FLAIR magnetic resonance.
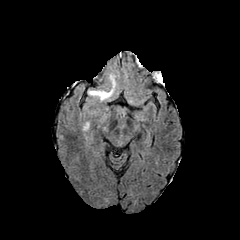
T1-weighted MR.
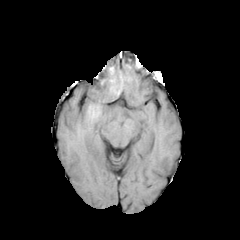
Post-contrast T1-weighted magnetic resonance.
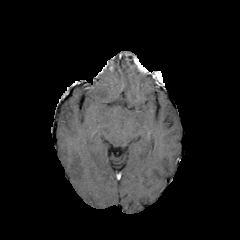
T2-weighted MR.
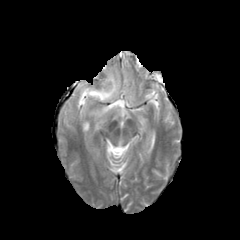
Image size 240x240
The edema is located at 87:74:117:101.